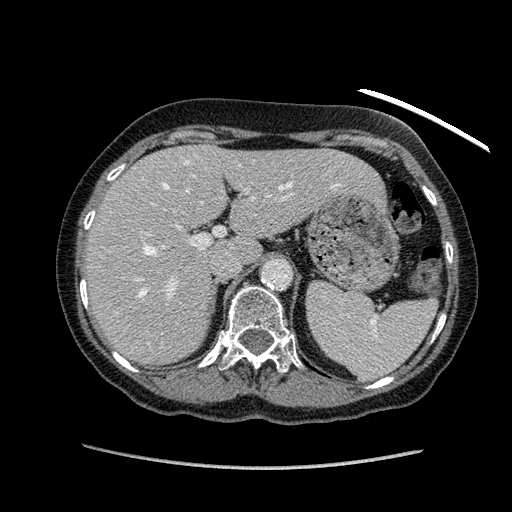
Liver, CT scan slice

The liver lies within 84,145,380,364.